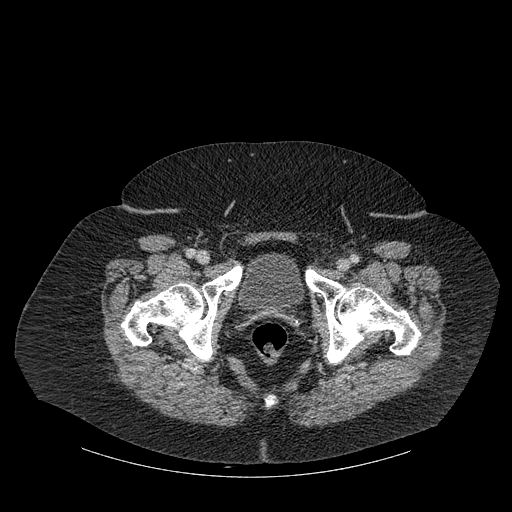
Image size 512x512 | CT scan slice

Segmented structures:
• urinary bladder: (x1=236, y1=252, x2=304, y2=321)
• bone: (x1=306, y1=269, x2=420, y2=362), (x1=266, y1=396, x2=274, y2=406), (x1=121, y1=266, x2=241, y2=360)